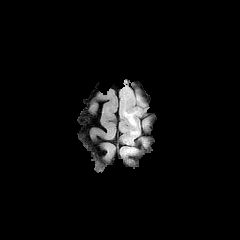
FLAIR MR.
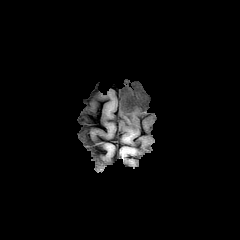
T1-weighted MR.
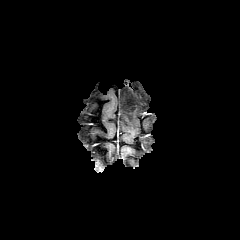
Post-contrast T1-weighted MRI.
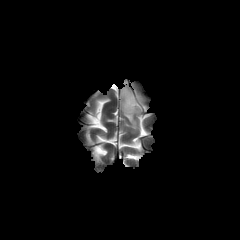
T2-weighted MR.
240x240 px | Head
Edema: box(119, 86, 145, 139).
Enhancing tumor: box(126, 126, 137, 136).
Non-enhancing tumor core: box(123, 134, 133, 143); box(124, 107, 137, 128).